Computed tomography | 512x512 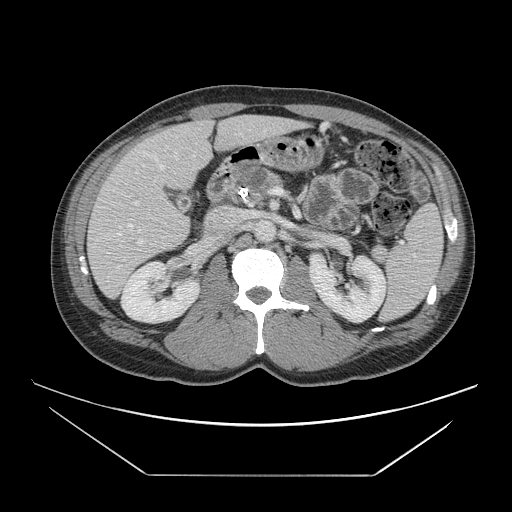
Pancreatic tumor at 241, 167, 268, 190.
Pancreas at 226, 165, 282, 205.